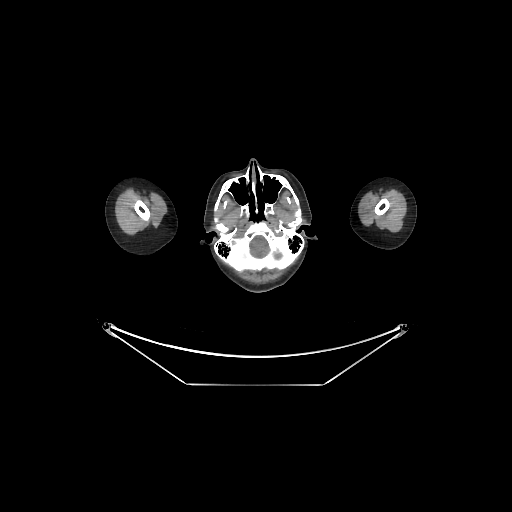

Image size 512x512 | CT image

The brain appears at 249:235:269:257.